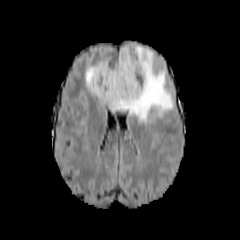
FLAIR magnetic resonance.
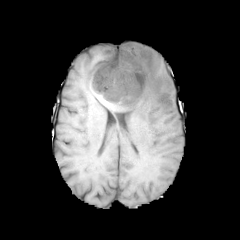
T1-weighted MR.
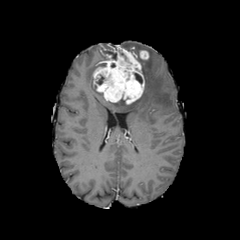
Post-contrast T1-weighted magnetic resonance of the same slice.
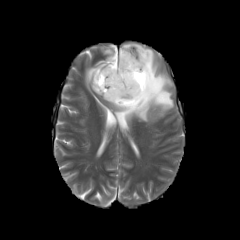
T2-weighted magnetic resonance.
240x240 px
Segmented structures:
• non-enhancing tumor core: box=[134, 73, 142, 84]; box=[106, 49, 116, 60]
• edema: box=[86, 65, 103, 97]; box=[104, 44, 173, 122]
• enhancing tumor: box=[93, 46, 144, 104]; box=[139, 50, 148, 59]